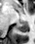 Image size 35x44; Medial temporal lobe; Magnetic resonance
<segmentation>
  <posterior_hippocampus>(17, 21, 28, 32)</posterior_hippocampus>
</segmentation>